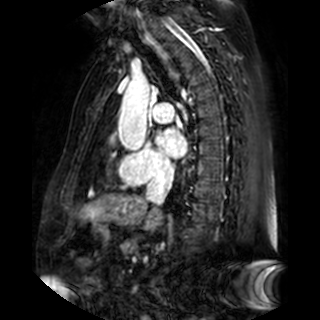 MRI
The left atrium is bounded by x1=155, y1=129, x2=186, y2=158.